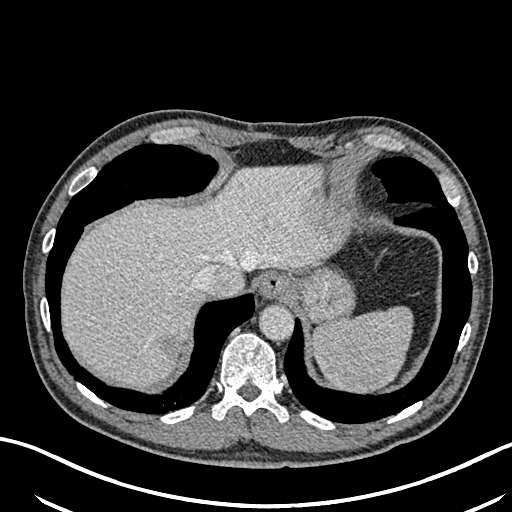 Liver; Computed tomography
Annotated regions:
* hepatic lesion: (left=160, top=334, right=176, bottom=354)
* liver: (left=61, top=163, right=330, bottom=385)